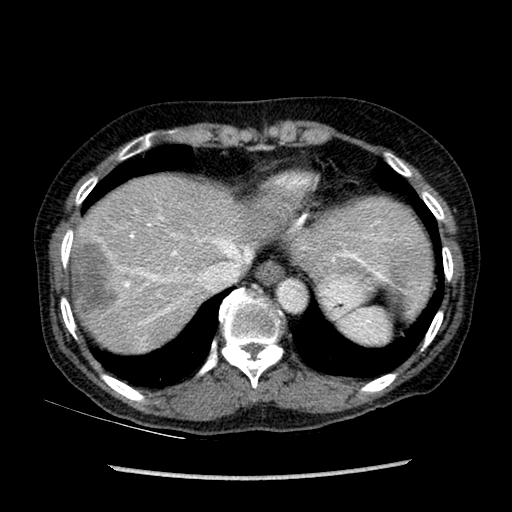 CT scan slice

The liver lies within box=[72, 174, 432, 353]. The hepatic lesion appears at box=[70, 242, 117, 312].